Field of view 240x240 mm; 240x240; Slice 78 of 155; Brain
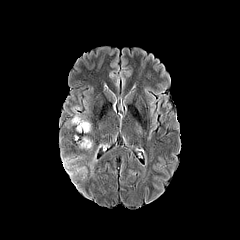
FLAIR MR.
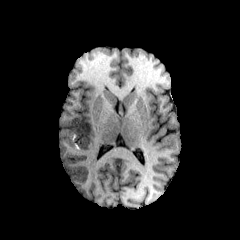
T1-weighted magnetic resonance.
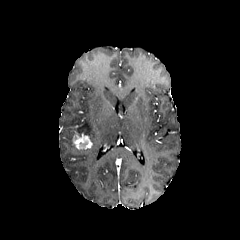
Post-contrast T1-weighted magnetic resonance.
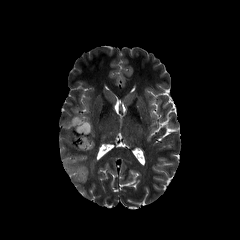
T2-weighted MR of the same slice.
3 edema regions are bounded by left=88, top=145, right=101, bottom=173; left=70, top=107, right=91, bottom=133; left=72, top=168, right=82, bottom=177. The enhancing tumor is located at left=71, top=135, right=92, bottom=151.